FLAIR MR.
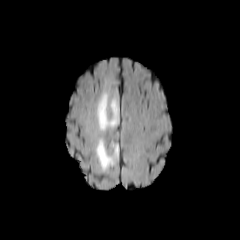
T1-weighted MR.
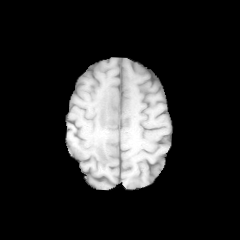
Post-contrast T1-weighted MRI.
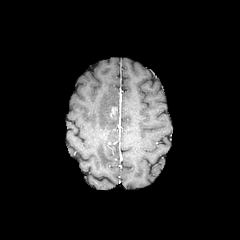
T2-weighted MR.
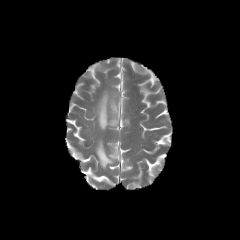
Image size 240x240. Head.
Annotated regions:
* enhancing tumor: bbox=[111, 106, 117, 115]
* edema: bbox=[97, 92, 119, 129]; bbox=[95, 138, 118, 171]